512x512; CT; Slice 64 of 463 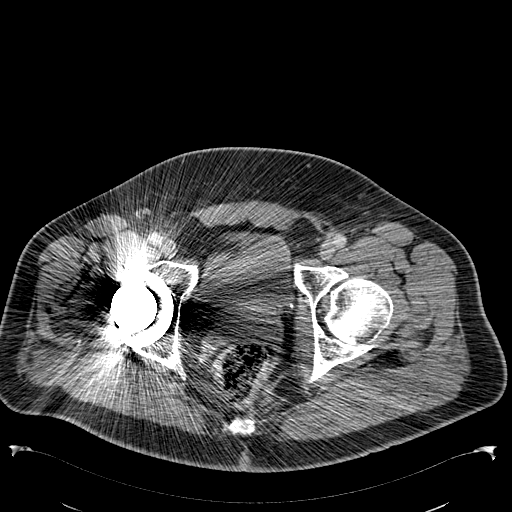
urinary bladder: bbox(195, 230, 294, 305)